MR. Slice index 14. 37x52 px.

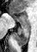

Anterior hippocampus: [13, 14, 28, 22].
Posterior hippocampus: [14, 23, 29, 45].